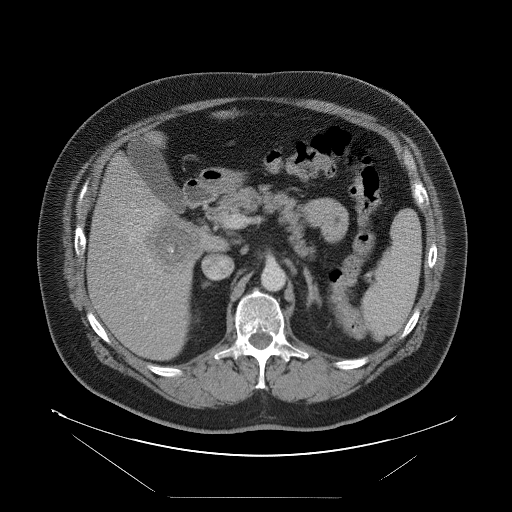

CT; Liver
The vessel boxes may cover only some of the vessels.
Segmented structures:
- hepatic vessel: (left=150, top=221, right=152, bottom=223), (left=136, top=282, right=141, bottom=288), (left=148, top=259, right=150, bottom=261), (left=153, top=218, right=157, bottom=220), (left=159, top=271, right=161, bottom=274), (left=151, top=269, right=153, bottom=271), (left=129, top=233, right=134, bottom=241), (left=138, top=301, right=140, bottom=304), (left=135, top=225, right=146, bottom=232)
- liver tumor: (left=149, top=217, right=200, bottom=265)